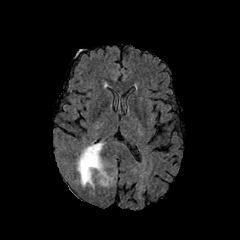
FLAIR MRI.
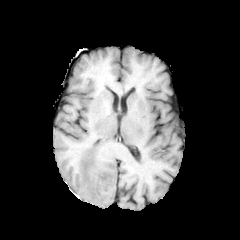
T1-weighted MR.
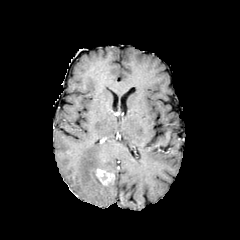
Same slice, post-contrast T1-weighted magnetic resonance.
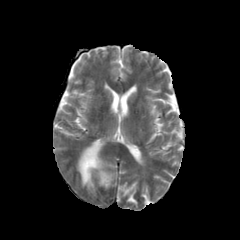
T2-weighted magnetic resonance.
Head.
Enhancing tumor: box(97, 168, 114, 185).
Edema: box(77, 143, 103, 187).